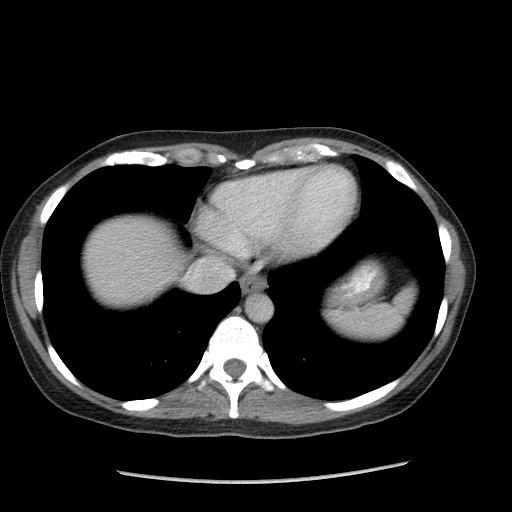 512x512 px. Computed tomography.
The spleen is at (x1=327, y1=288, x2=414, y2=337).